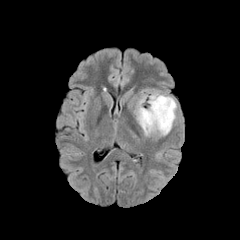
FLAIR MR image.
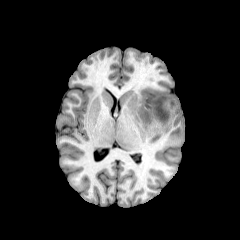
T1-weighted MR image.
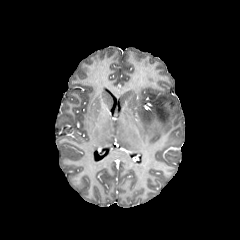
Post-contrast T1-weighted magnetic resonance of the same slice.
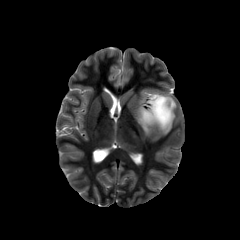
T2-weighted MR image.
Brain.
Non-enhancing tumor core = bbox(144, 96, 167, 125).
Edema = bbox(134, 89, 176, 135).